Slice 427 of 781, CT slice 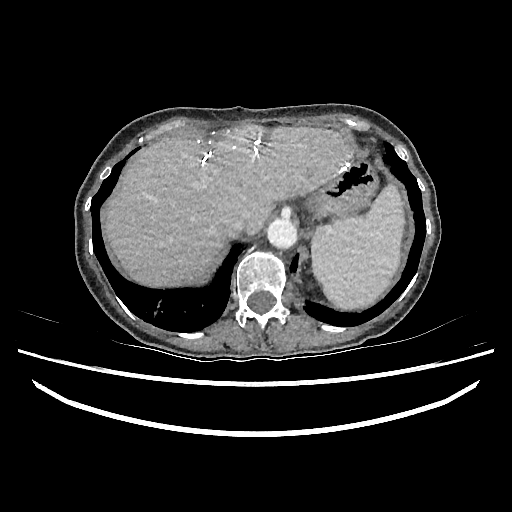

Liver: bounding box {"x1": 107, "y1": 125, "x2": 351, "y2": 285}.